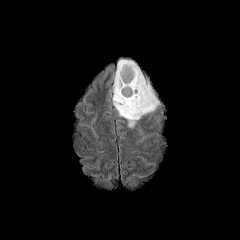
FLAIR MR.
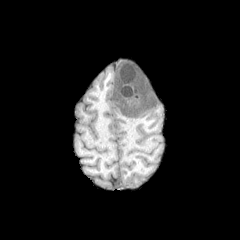
Same slice, T1-weighted magnetic resonance.
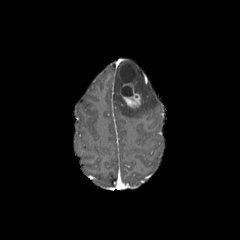
Same slice, post-contrast T1-weighted MRI.
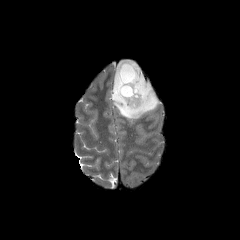
T2-weighted MRI.
Edema: bounding box bbox=[114, 72, 158, 126].
Enhancing tumor: bounding box bbox=[118, 82, 142, 108].
Non-enhancing tumor core: bounding box bbox=[121, 86, 133, 96]; bbox=[118, 63, 137, 83].